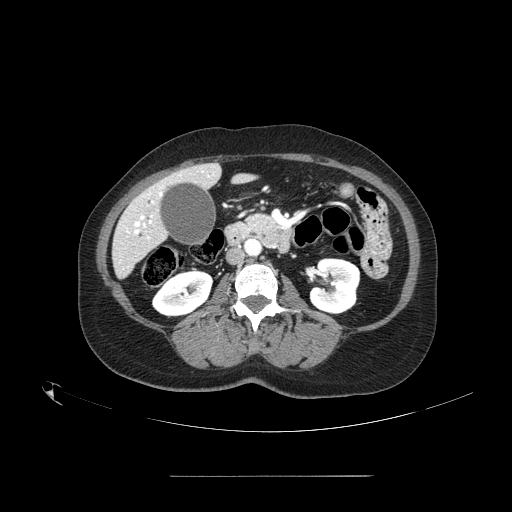

Abdomen; 512x512 px; CT

pancreas: {"x1": 245, "y1": 214, "x2": 281, "y2": 246}